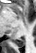
Medial temporal lobe. MRI slice. 36x53. {
  "posterior_hippocampus": [
    "left=14, top=38, right=24, bottom=47"
  ]
}